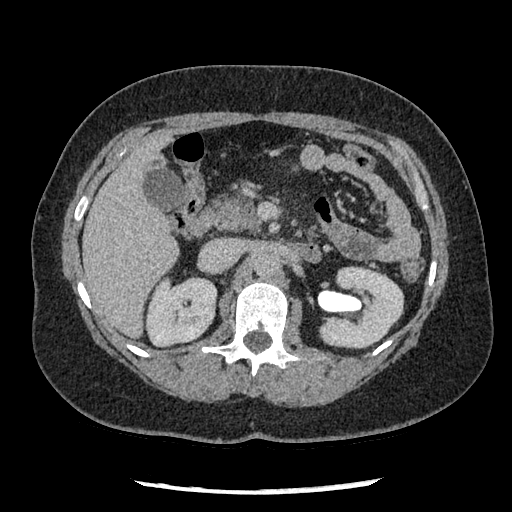
CT image. 512x512 px. Abdomen.
pancreas: x1=212, y1=192, x2=259, y2=231